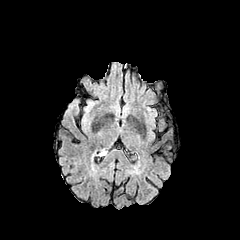
FLAIR MR.
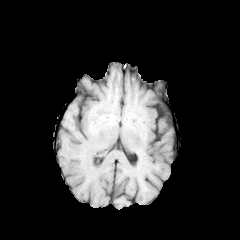
T1-weighted MR.
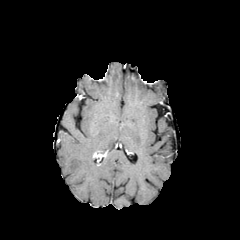
Post-contrast T1-weighted magnetic resonance of the same slice.
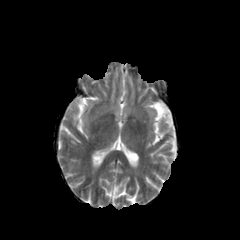
Same slice, T2-weighted MRI.
The edema is bounded by [95,148,109,158].